FLAIR MR.
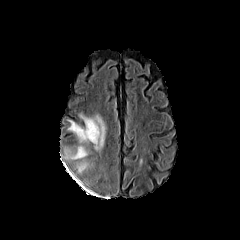
T1-weighted MRI.
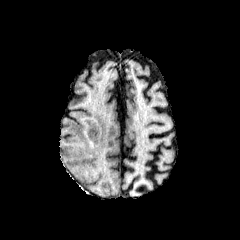
Post-contrast T1-weighted magnetic resonance.
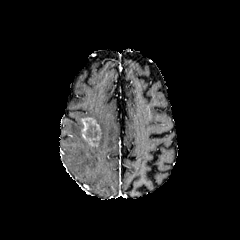
T2-weighted MR image.
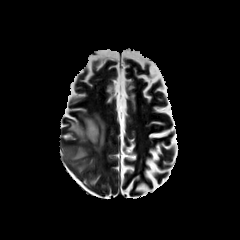
3 edema regions appear at box(64, 119, 90, 159); box(77, 161, 88, 172); box(78, 112, 106, 152). The enhancing tumor is located at box(80, 117, 101, 147). The non-enhancing tumor core is located at box(88, 125, 95, 137).